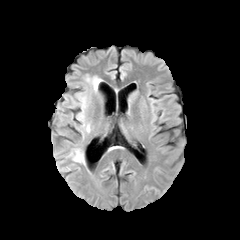
FLAIR MR.
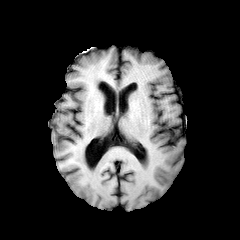
T1-weighted MR.
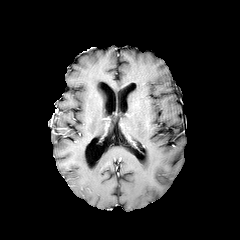
Post-contrast T1-weighted magnetic resonance of the same slice.
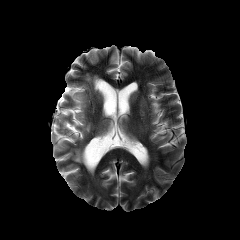
T2-weighted MRI.
240x240, Brain
Edema = 85, 76, 102, 93; 72, 87, 90, 139; 68, 148, 85, 163.